CT slice; Slice 96 of 168 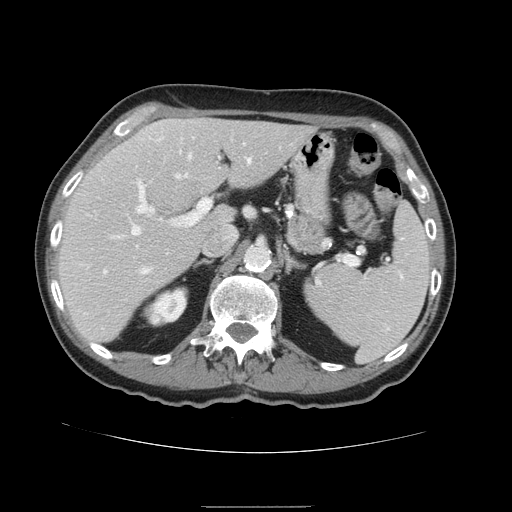

<segmentation>
  <spleen>(305, 204, 431, 363)</spleen>
</segmentation>